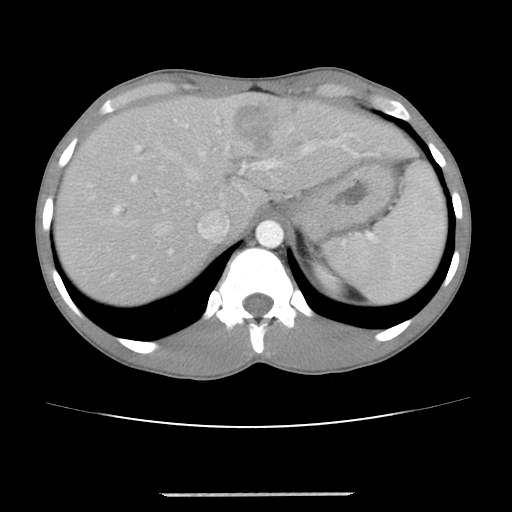 CT, Image size 512x512, Abdomen
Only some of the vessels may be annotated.
Liver tumor = (236,106,272,150).
Hepatic vessel = (154,223,170,234), (185,166,199,180), (243,164,245,167), (199,211,227,238), (197,146,205,160), (115,207,119,212), (256,161,283,168), (136,146,140,149), (303,144,313,152), (133,177,136,180).